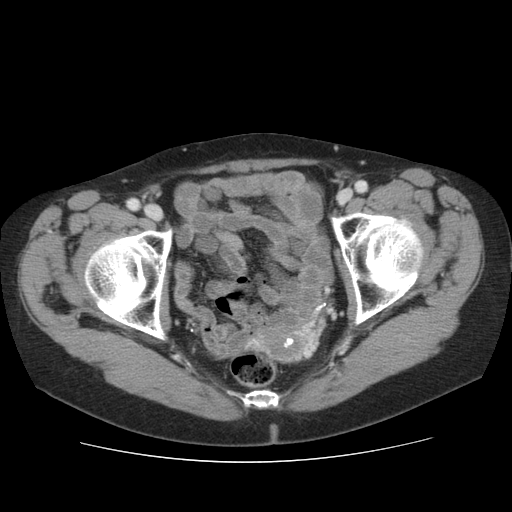 CT. 512x512.

<segmentation>
  <bone>region(80, 228, 172, 340); region(229, 390, 280, 406); region(330, 210, 429, 325)</bone>
</segmentation>